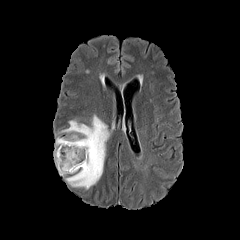
FLAIR MRI.
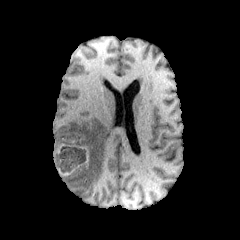
Same slice, T1-weighted MRI.
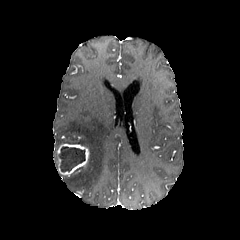
Post-contrast T1-weighted MRI.
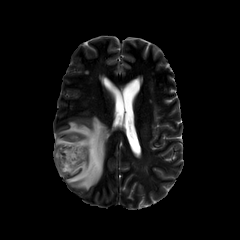
T2-weighted MR image of the same slice.
Image size 240x240
The edema lies within <bbox>54, 114, 111, 190</bbox>. The non-enhancing tumor core is located at <bbox>59, 146, 85, 172</bbox>. The enhancing tumor is located at <bbox>55, 144, 89, 175</bbox>.